FLAIR magnetic resonance.
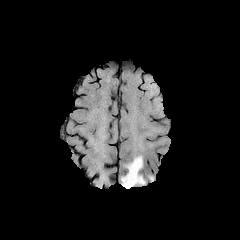
T1-weighted magnetic resonance.
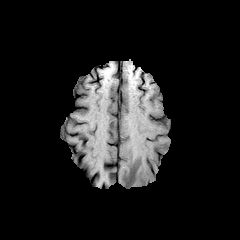
Post-contrast T1-weighted MRI.
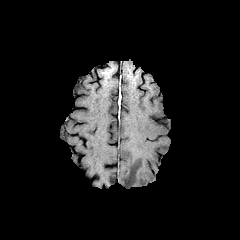
T2-weighted MR.
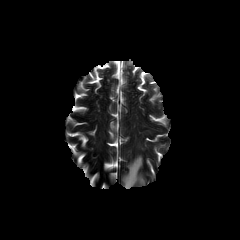
240x240.
{
  "edema": [
    "[121, 157, 144, 188]"
  ]
}